FLAIR MRI.
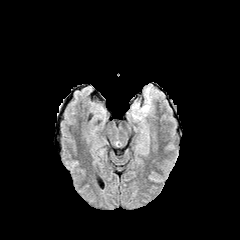
T1-weighted MRI.
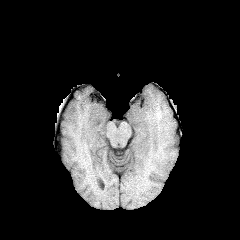
Post-contrast T1-weighted magnetic resonance.
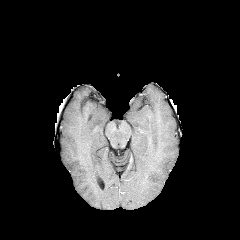
T2-weighted MR image.
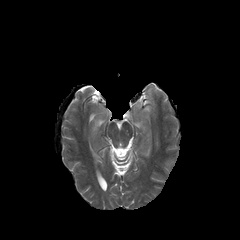
Annotated regions:
• edema: (left=135, top=95, right=150, bottom=116)